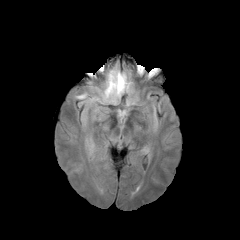
FLAIR MR image.
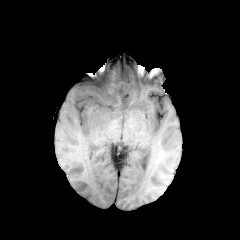
T1-weighted magnetic resonance of the same slice.
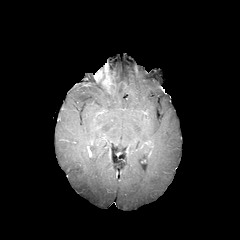
Same slice, post-contrast T1-weighted MRI.
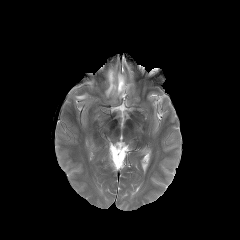
Same slice, T2-weighted magnetic resonance.
Head.
The non-enhancing tumor core appears at box(98, 65, 105, 84). 3 edema regions appear at box(75, 62, 133, 105); box(118, 109, 127, 119); box(89, 86, 100, 93). 2 enhancing tumor regions are bounded by box(102, 65, 112, 86); box(95, 69, 103, 81).